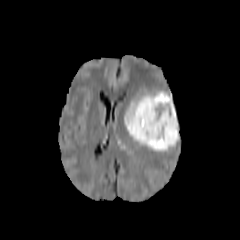
FLAIR MR.
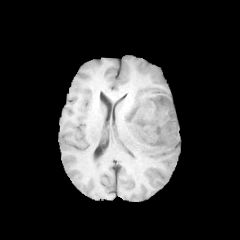
T1-weighted MR image of the same slice.
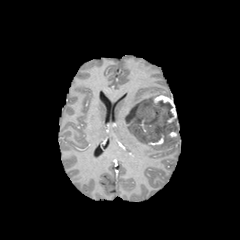
Post-contrast T1-weighted magnetic resonance.
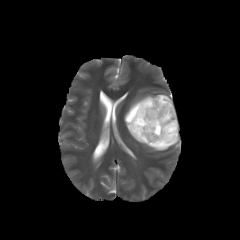
Same slice, T2-weighted MR.
Head.
3 edema regions are located at <bbox>124, 119, 146, 144</bbox>, <bbox>146, 146, 168, 151</bbox>, <bbox>125, 87, 169, 118</bbox>. 3 enhancing tumor regions are bounded by <bbox>154, 94, 176, 123</bbox>, <bbox>148, 133, 164, 145</bbox>, <bbox>169, 131, 178, 137</bbox>. The non-enhancing tumor core is bounded by <bbox>125, 96, 178, 147</bbox>.